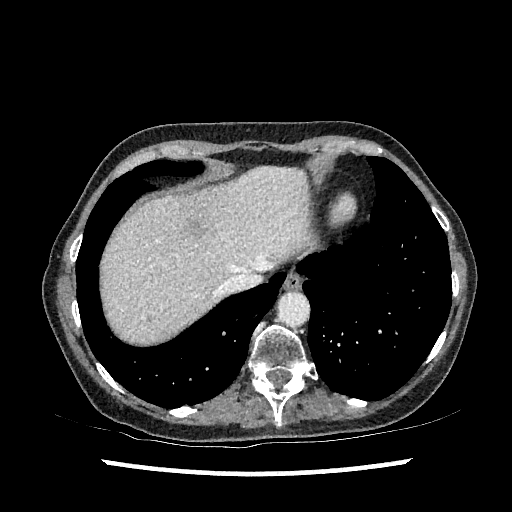
Liver, 512x512, CT slice
Hepatic lesion: bounding box rect(190, 220, 205, 239).
Liver: bounding box rect(100, 167, 309, 343).